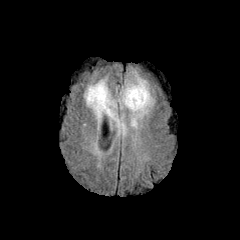
FLAIR MR.
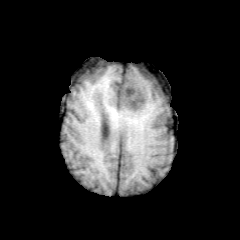
Same slice, T1-weighted magnetic resonance.
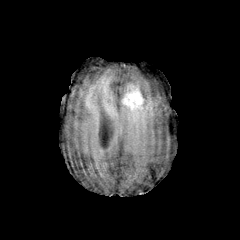
Post-contrast T1-weighted MR.
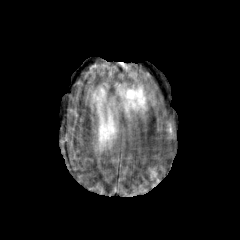
Same slice, T2-weighted magnetic resonance.
Brain
Edema: bounding box x1=85, y1=80, x2=126, y2=135; x1=119, y1=73, x2=152, y2=126.
Enhancing tumor: bounding box x1=121, y1=84, x2=144, y2=112.